Brain; Slice 48/155
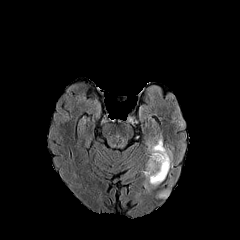
FLAIR MR image.
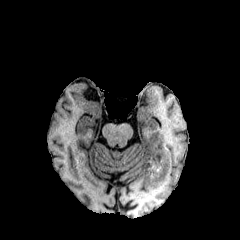
T1-weighted MR image.
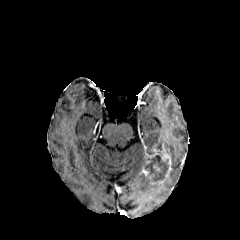
Post-contrast T1-weighted MR image.
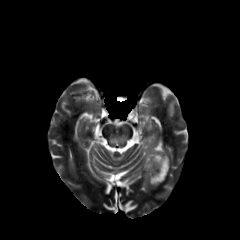
Same slice, T2-weighted MR image.
Segmented structures:
• edema: l=147, t=133, r=163, b=155
• enhancing tumor: l=141, t=160, r=164, b=182; l=148, t=144, r=172, b=178
• non-enhancing tumor core: l=149, t=157, r=168, b=180